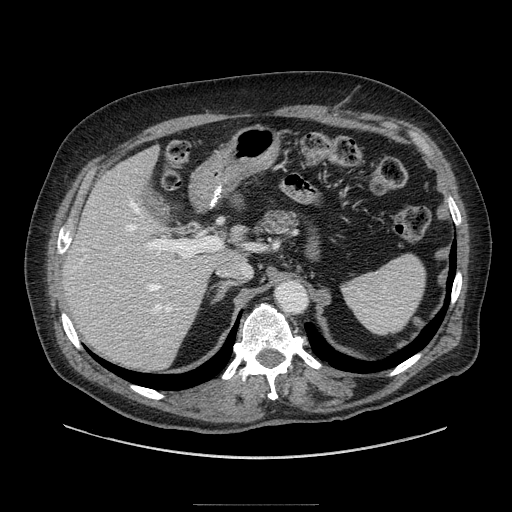
Computed tomography
Pancreas: x1=252, y1=208, x2=300, y2=234.